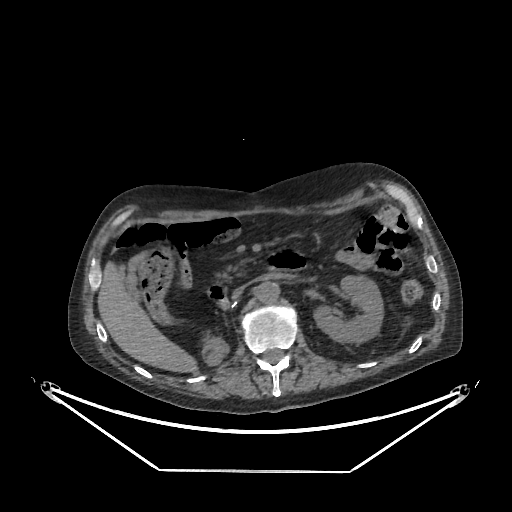

CT scan slice
liver: bbox=[98, 262, 197, 372] | kidney: bbox=[315, 275, 383, 343]